Field of view 404x404 mm. CT slice. Slice 533/908.

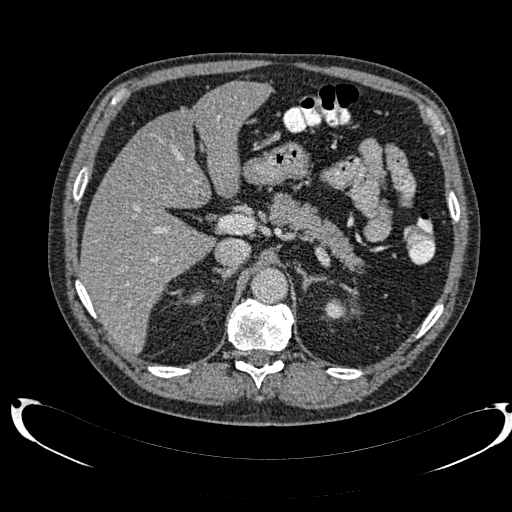 Liver = box(80, 81, 271, 352).
Liver lesion = box(139, 112, 187, 168).
Kidney = box(185, 292, 203, 304).